FLAIR magnetic resonance.
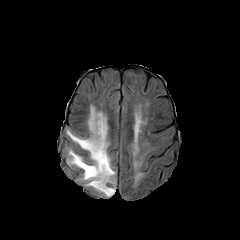
T1-weighted MR image.
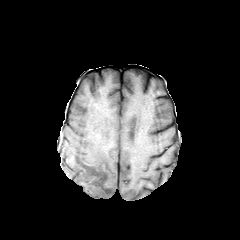
Post-contrast T1-weighted MRI.
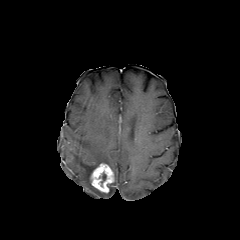
T2-weighted MRI.
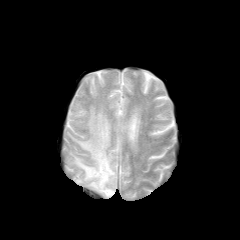
240x240 px
• edema: <box>67,106,116,197</box>
• enhancing tumor: <box>90,163,114,192</box>